240x240 px
FLAIR MR image.
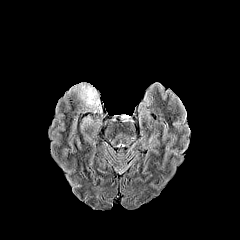
T1-weighted MRI.
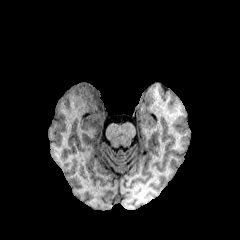
Post-contrast T1-weighted MR.
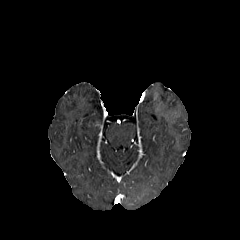
T2-weighted MR.
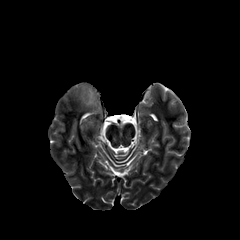
2 edema regions are bounded by rect(78, 83, 103, 117); rect(80, 116, 93, 133).